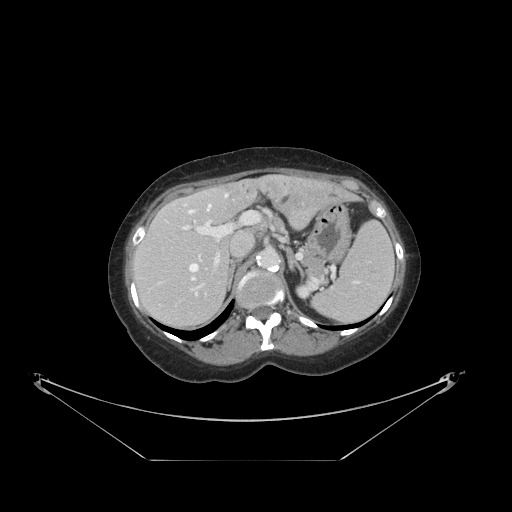

CT scan slice, 512x512, Abdomen
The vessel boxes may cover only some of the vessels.
{
  "liver_tumor": [
    "x1=261 y1=177 x2=285 y2=197"
  ],
  "hepatic_vessel": [
    "x1=241 y1=210 x2=259 y2=223",
    "x1=215 y1=253 x2=218 y2=264",
    "x1=187 y1=210 x2=192 y2=213",
    "x1=244 y1=244 x2=251 y2=246",
    "x1=207 y1=204 x2=210 y2=210",
    "x1=196 y1=220 x2=232 y2=239",
    "x1=189 y1=263 x2=198 y2=272",
    "x1=225 y1=194 x2=227 y2=196",
    "x1=190 y1=286 x2=200 y2=295",
    "x1=183 y1=226 x2=188 y2=228",
    "x1=191 y1=276 x2=194 y2=279",
    "x1=231 y1=244 x2=243 y2=254"
  ]
}